FLAIR MRI.
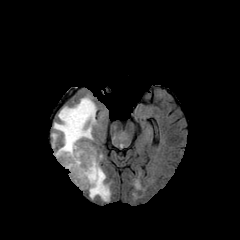
T1-weighted MR image.
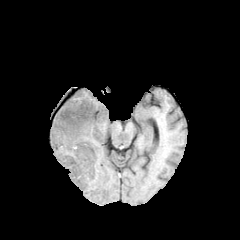
Post-contrast T1-weighted MR.
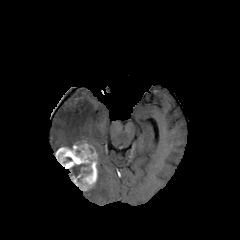
T2-weighted MR.
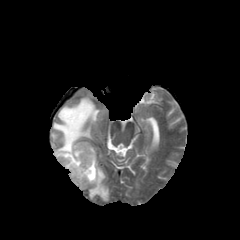
Segmented structures:
* enhancing tumor: [x1=55, y1=141, x2=97, y2=190]
* non-enhancing tumor core: [x1=72, y1=164, x2=85, y2=176]
* edema: [x1=51, y1=95, x2=98, y2=148], [x1=88, y1=161, x2=110, y2=201]